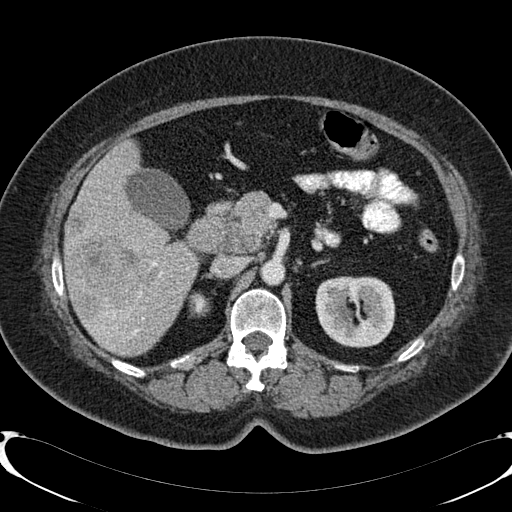
CT scan slice

Liver = (65,142,197,356).
Liver lesion = (74,214,159,316).
Kidney = (316,277,393,346), (189,292,210,317).